FLAIR MRI.
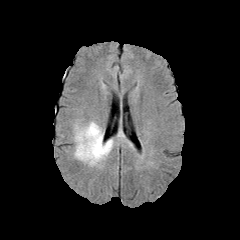
T1-weighted MR.
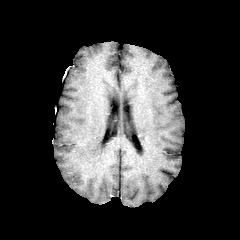
Post-contrast T1-weighted magnetic resonance.
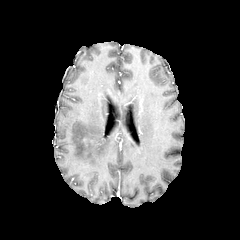
T2-weighted MR.
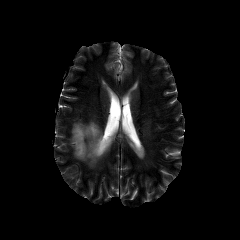
Image size 240x240, Head
The edema appears at 69, 119, 113, 167.